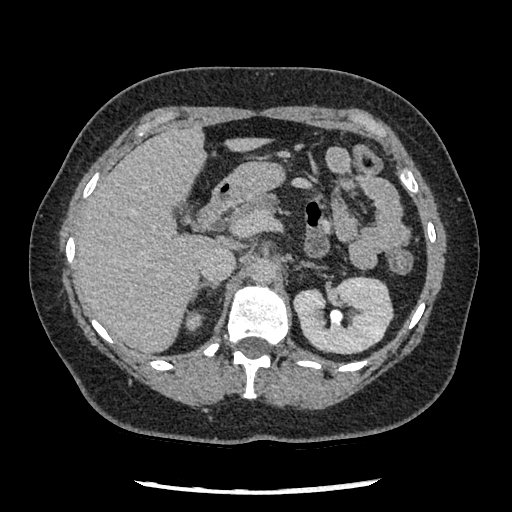
CT scan slice; 512x512 px
Segmented structures:
* pancreas: bbox(231, 195, 277, 222)